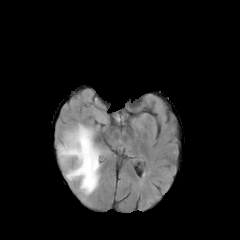
FLAIR MRI.
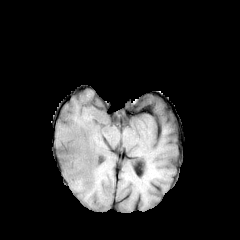
T1-weighted MRI.
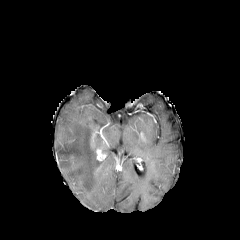
Post-contrast T1-weighted MRI.
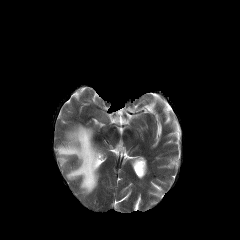
T2-weighted MRI of the same slice.
240x240 px
The edema lies within l=57, t=124, r=101, b=194.